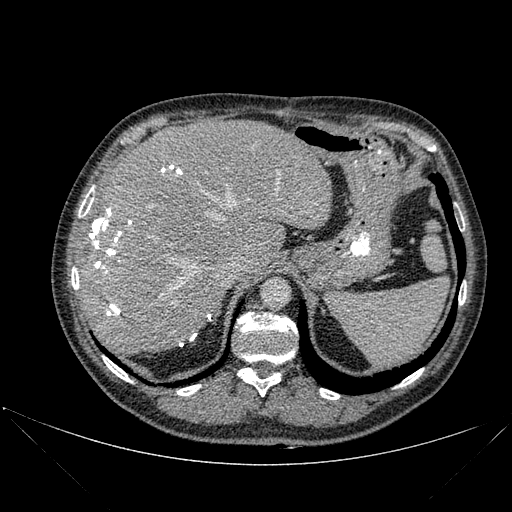 Computed tomography

Segmented structures:
* lung: <bbox>100, 346, 119, 362</bbox>, <bbox>195, 355, 226, 379</bbox>, <bbox>298, 296, 457, 394</bbox>, <bbox>429, 174, 465, 286</bbox>
* bone: <bbox>458, 285, 466, 304</bbox>, <bbox>238, 312, 297, 364</bbox>, <bbox>237, 368, 280, 396</bbox>, <bbox>71, 267, 79, 289</bbox>, <bbox>399, 368, 423, 386</bbox>, <bbox>320, 388, 339, 399</bbox>, <bbox>79, 185, 93, 216</bbox>, <bbox>102, 356, 132, 382</bbox>, <bbox>177, 384, 200, 395</bbox>
* liver: <bbox>78, 119, 332, 353</bbox>